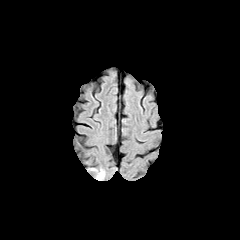
FLAIR MR.
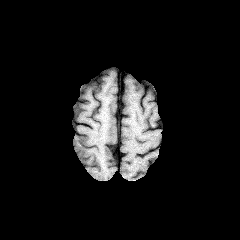
Same slice, T1-weighted MR.
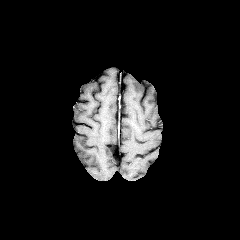
Same slice, post-contrast T1-weighted magnetic resonance.
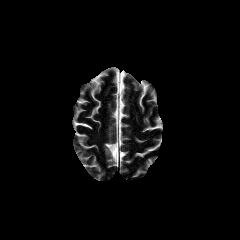
T2-weighted MR.
Brain
The edema is at l=93, t=167, r=105, b=179.